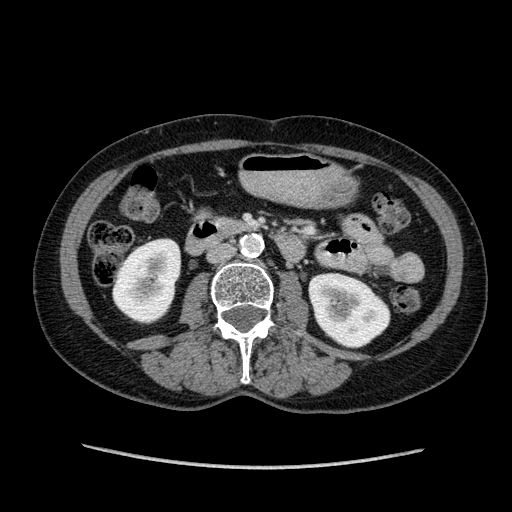

CT. Abdomen.

kidney:
  - (x1=309, y1=274, x2=388, y2=346)
  - (x1=113, y1=240, x2=179, y2=321)